240x240 px | Head
FLAIR MR image.
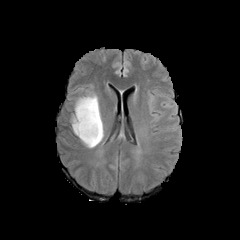
T1-weighted MRI.
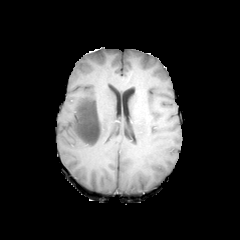
Post-contrast T1-weighted MR.
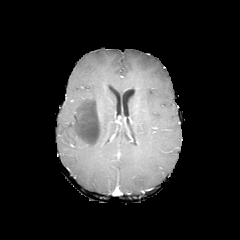
T2-weighted MR image.
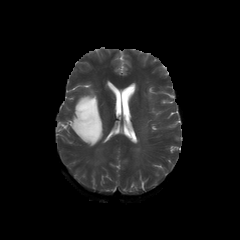
edema:
  - [69,88,106,148]
non-enhancing_tumor_core:
  - [72,96,100,141]